Slice 18 of 247; CT image
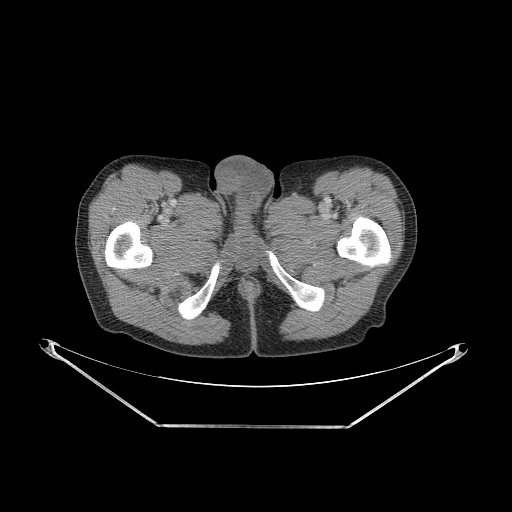 bone:
  - box(338, 216, 391, 267)
  - box(105, 221, 151, 268)
  - box(267, 251, 324, 311)
  - box(178, 263, 219, 319)